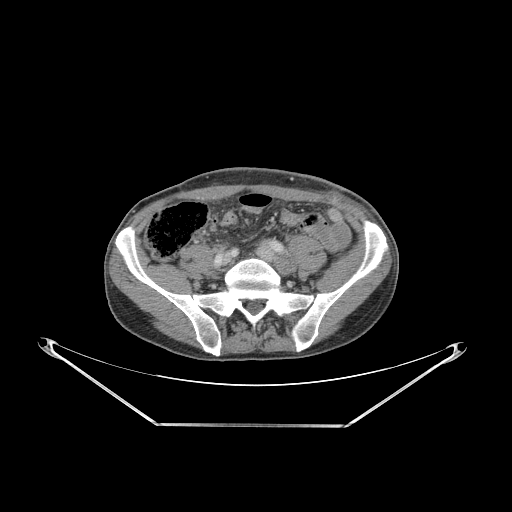 CT slice, 512x512
The bone is bounded by (left=116, top=221, right=387, bottom=355).